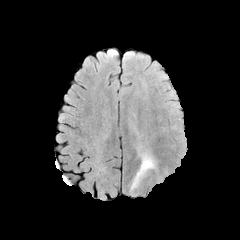
FLAIR magnetic resonance.
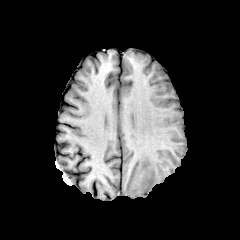
T1-weighted MR image of the same slice.
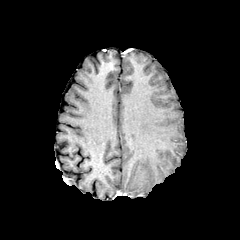
Post-contrast T1-weighted MRI.
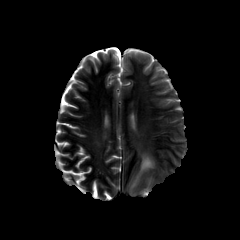
Same slice, T2-weighted MR.
Head.
edema:
  - box(130, 154, 155, 191)